Field of view 35 mm wide, 1.00 mm slice spacing | Image size 35x44 | Magnetic resonance
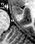

{"anterior_hippocampus": ["(10,6,22,13)"]}